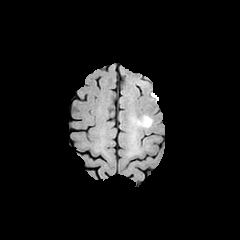
FLAIR magnetic resonance.
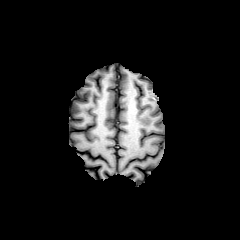
T1-weighted magnetic resonance of the same slice.
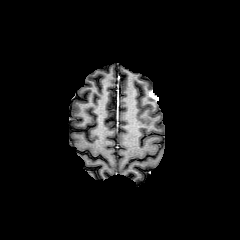
Post-contrast T1-weighted MR of the same slice.
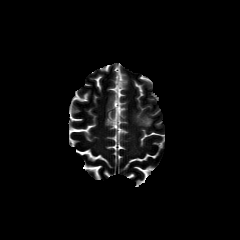
T2-weighted magnetic resonance.
Edema — x1=136 y1=115 x2=152 y2=126.